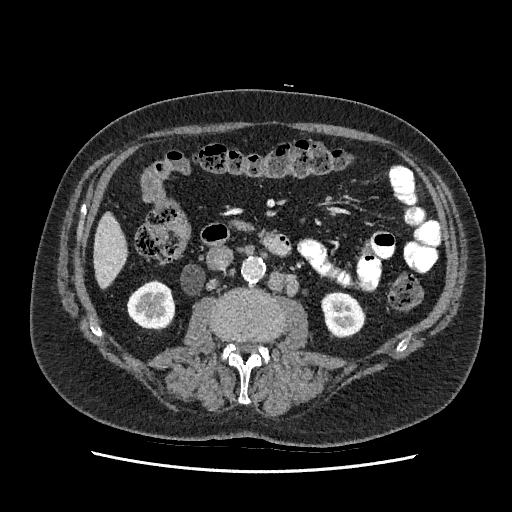 CT image
• kidney: 322:293:363:335, 128:282:174:327
• liver: 94:213:126:287